Slice 55/155
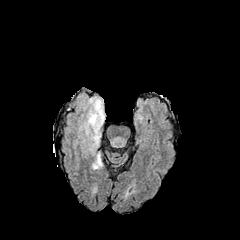
FLAIR MR.
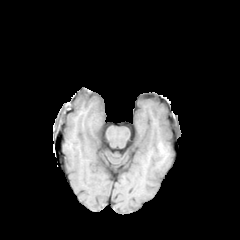
T1-weighted MR image of the same slice.
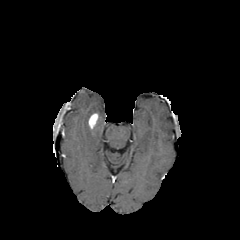
Same slice, post-contrast T1-weighted MR.
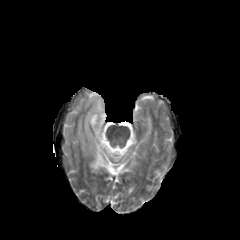
T2-weighted magnetic resonance.
<segmentation>
  <edema>bbox(78, 96, 105, 171)</edema>
  <enhancing_tumor>bbox(88, 113, 98, 128)</enhancing_tumor>
</segmentation>